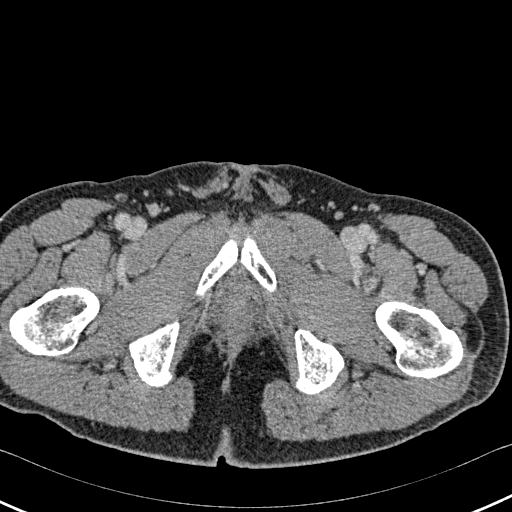
CT
Annotated regions:
- bone: (0,287,98,355), (196,237,237,296), (241,237,276,292), (376,302,462,378), (130,321,179,386), (294,329,343,393)